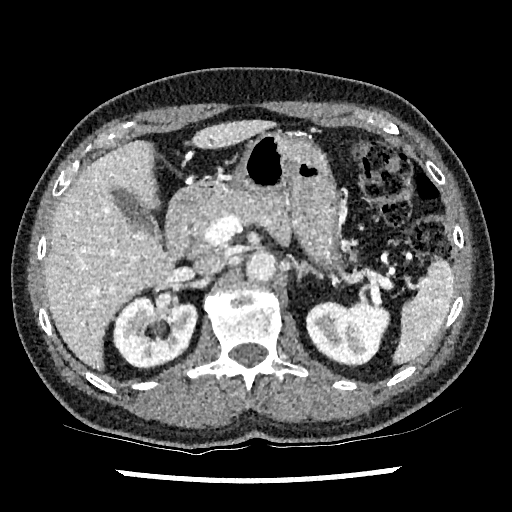 CT slice; Liver
Annotated regions:
• liver: box=[45, 141, 175, 370]; box=[193, 119, 275, 147]
• kidney: box=[115, 295, 195, 366]; box=[307, 303, 387, 363]